FLAIR MR image.
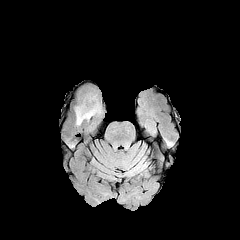
T1-weighted magnetic resonance.
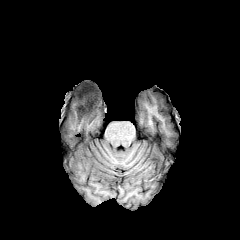
Post-contrast T1-weighted MR.
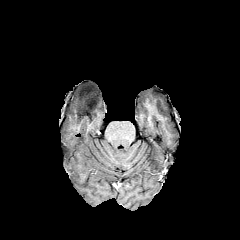
T2-weighted MR image.
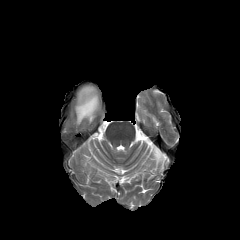
Brain | Image size 240x240
{
  "edema": [
    "(left=75, top=96, right=100, bottom=124)"
  ],
  "non-enhancing_tumor_core": [
    "(left=82, top=103, right=92, bottom=115)"
  ]
}